Image size 512x512; CT scan slice

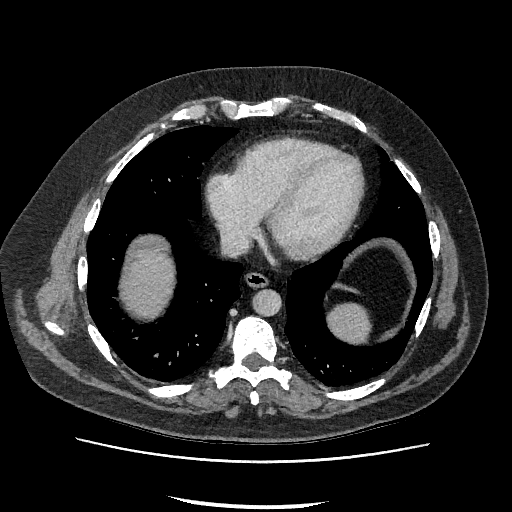
2 liver regions are located at box(123, 249, 173, 316); box(335, 284, 355, 291).